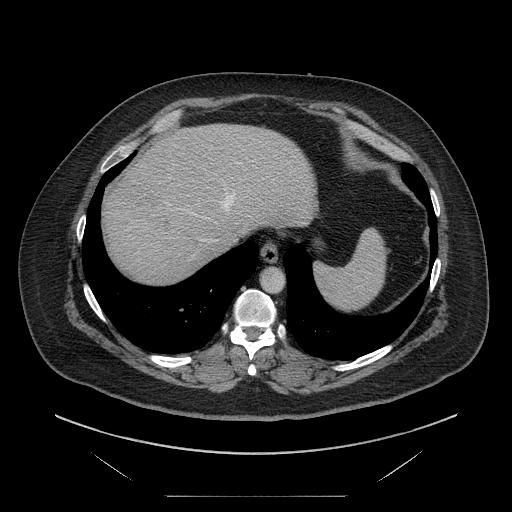
CT slice, 512x512, Abdomen

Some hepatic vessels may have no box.
hepatic_vessel:
  - 219:187:238:214
  - 198:237:217:241